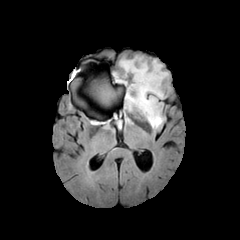
FLAIR MRI.
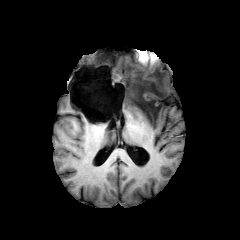
T1-weighted magnetic resonance.
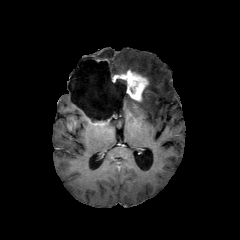
Same slice, post-contrast T1-weighted magnetic resonance.
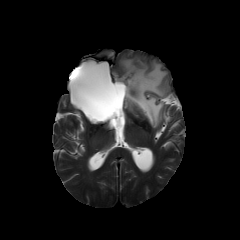
T2-weighted MRI.
240x240. Brain.
4 non-enhancing tumor core regions are bounded by x1=116 y1=78 x2=126 y2=90, x1=94 y1=84 x2=118 y2=103, x1=126 y1=72 x2=160 y2=119, x1=94 y1=119 x2=113 y2=124. The enhancing tumor lies within x1=114 y1=70 x2=147 y2=101. The edema appears at x1=119 y1=57 x2=169 y2=133.